CT slice | Field of view 418x418 mm 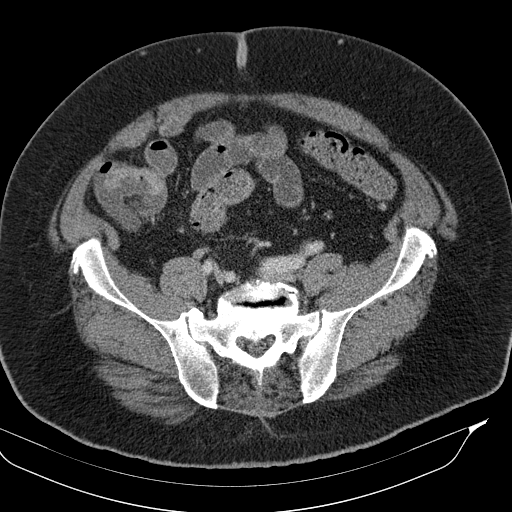
- colon tumor: 103 165 163 193